FLAIR MR image.
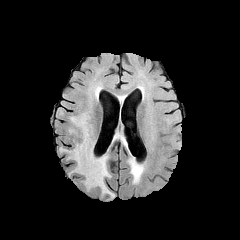
T1-weighted MR.
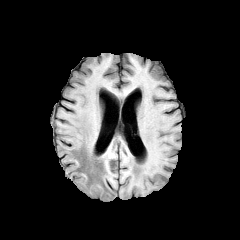
Post-contrast T1-weighted magnetic resonance.
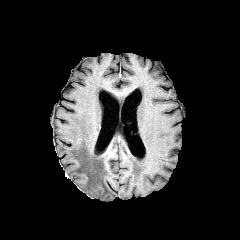
T2-weighted MR image.
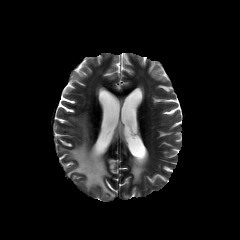
240x240 px
2 edema regions are located at <box>68,118,114,196</box>, <box>127,155,145,183</box>.